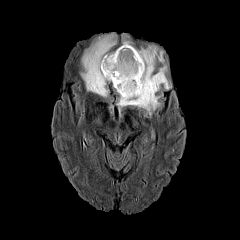
FLAIR MRI.
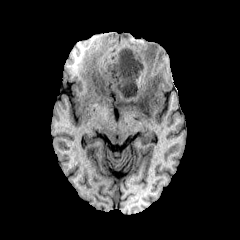
T1-weighted MRI.
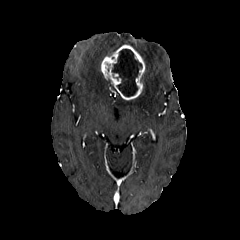
Post-contrast T1-weighted MR image.
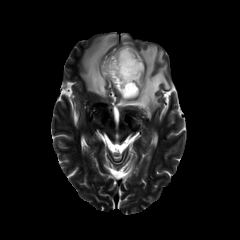
T2-weighted MR of the same slice.
Image size 240x240
{
  "non-enhancing_tumor_core": [
    "112,49,141,96"
  ],
  "edema": [
    "122,33,133,44",
    "80,33,117,98",
    "116,44,171,118"
  ],
  "enhancing_tumor": [
    "100,42,145,99"
  ]
}